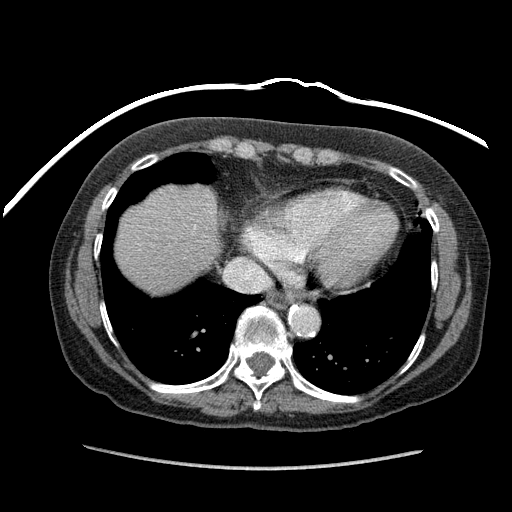 Image size 512x512, Liver, CT image
• liver: 116, 184, 222, 295